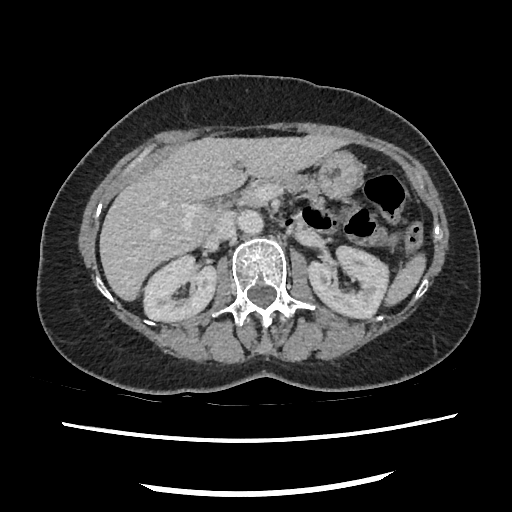
512x512 | CT image
pancreas:
  - (243, 175, 318, 204)